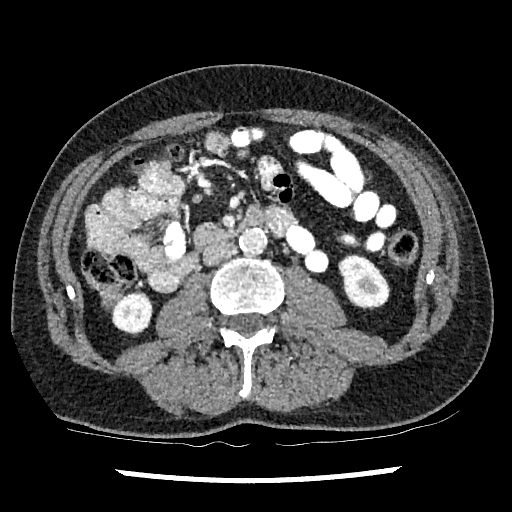

512x512 px, Abdomen, Computed tomography
Kidney = 113, 294, 150, 331; 340, 256, 387, 305.